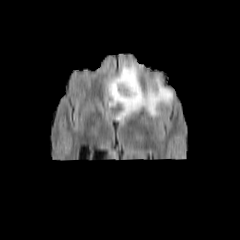
FLAIR MR image.
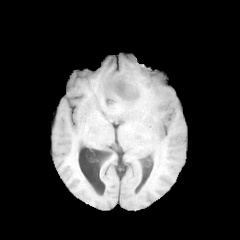
T1-weighted magnetic resonance.
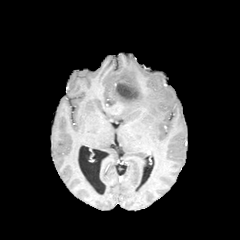
Post-contrast T1-weighted MR image.
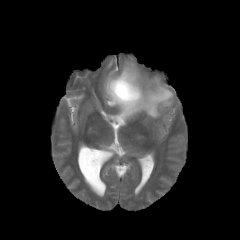
T2-weighted MR image.
Image size 240x240 | Head
* edema: 104 58 173 122
* non-enhancing tumor core: 108 75 144 109